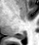
39x45; MR
Posterior hippocampus: rect(15, 33, 25, 39).